CT scan slice. Image size 512x512. Liver.
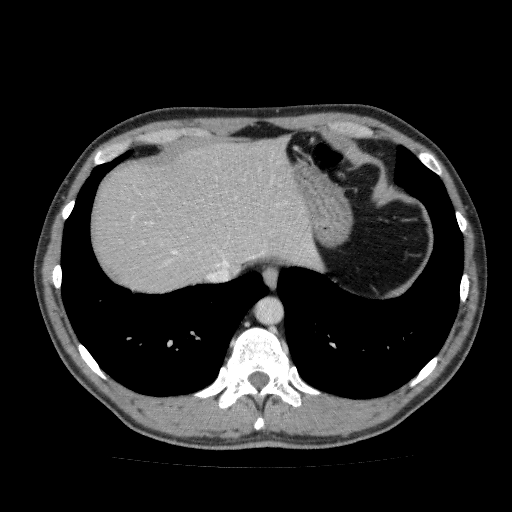 Liver: (x1=92, y1=133, x2=328, y2=293).